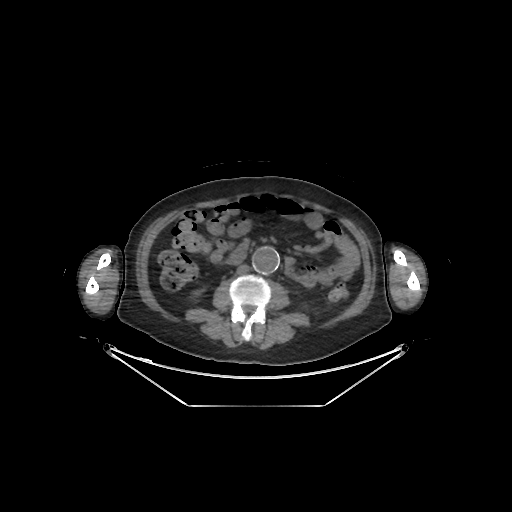

CT scan slice; Abdomen

4 bone regions are located at 230,276,270,340; 394,250,420,292; 97,253,110,269; 86,276,98,294. The kidney is located at 192,289,204,296.